Slice 113/756. Lower abdomen. Computed tomography.
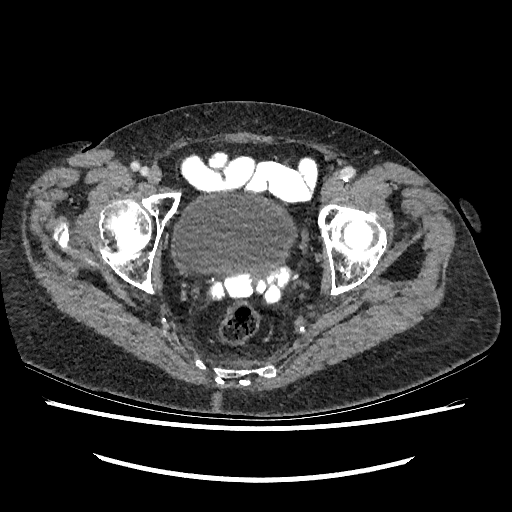

Urinary bladder = left=172, top=190, right=297, bottom=276.